CT scan slice | Abdomen

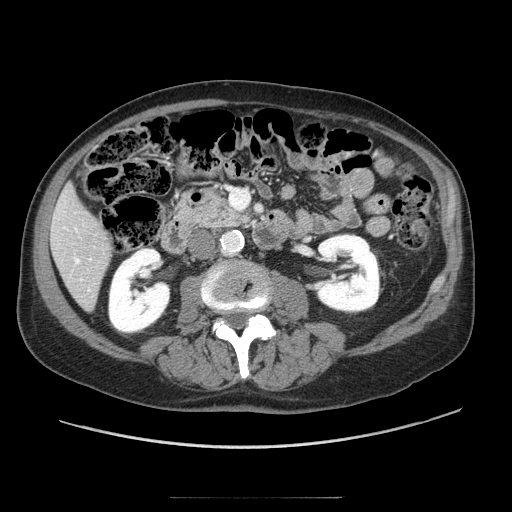 pancreas: [x1=197, y1=193, x2=247, y2=227]